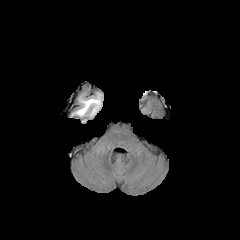
FLAIR MR image.
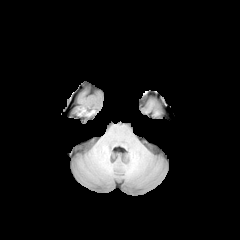
T1-weighted MRI.
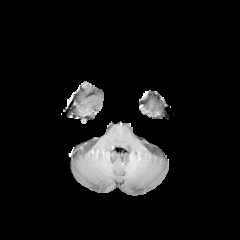
Post-contrast T1-weighted MRI.
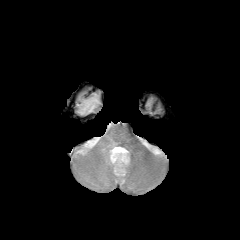
Same slice, T2-weighted MR image.
240x240 px; Brain
The edema is at 76,94,101,116.